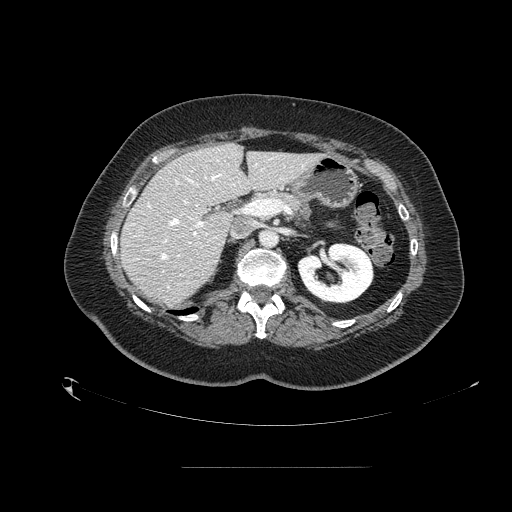
CT scan slice; Abdomen
Findings:
• pancreas: <bbox>244, 189, 306, 217</bbox>